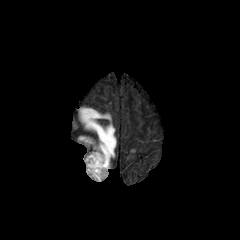
FLAIR magnetic resonance.
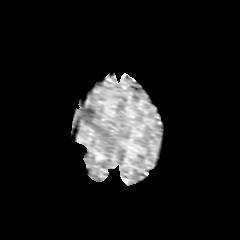
T1-weighted magnetic resonance of the same slice.
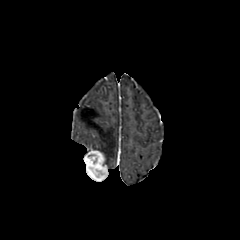
Post-contrast T1-weighted MR of the same slice.
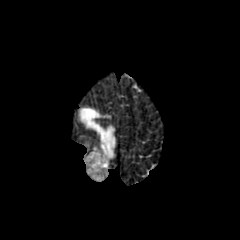
T2-weighted MR of the same slice.
Head. Image size 240x240.
Edema: 79 108 116 167, 78 136 93 142.
Enhancing tumor: 82 142 108 181.